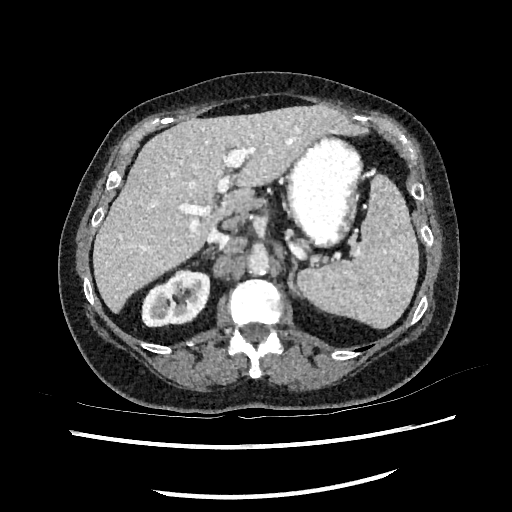 512x512 px. CT image.
liver:
  - (x1=92, y1=105, x2=367, y2=313)
kidney:
  - (x1=142, y1=271, x2=209, y2=325)